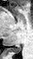

Image size 33x59. Medial temporal lobe. MRI. The posterior hippocampus is bounded by bbox(8, 46, 20, 53).